240x240
FLAIR MR.
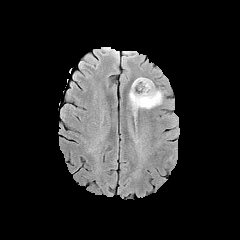
T1-weighted MR image.
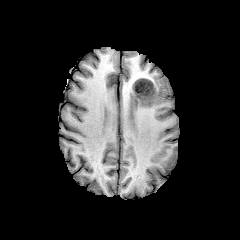
Post-contrast T1-weighted MR image.
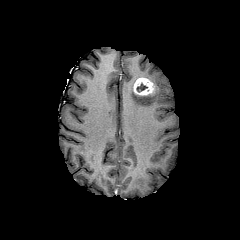
T2-weighted MR image.
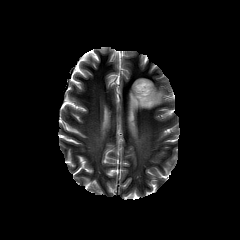
Findings:
* edema: 129 83 163 119
* enhancing tumor: 133 77 154 95
* non-enhancing tumor core: 136 90 154 98, 136 83 147 92